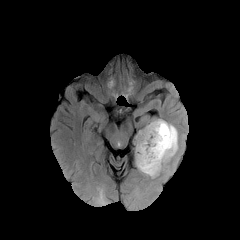
FLAIR MR image.
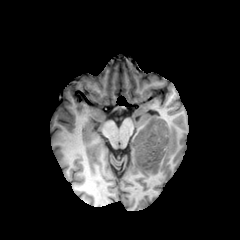
T1-weighted MR of the same slice.
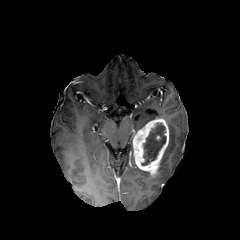
Post-contrast T1-weighted magnetic resonance.
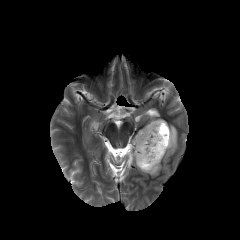
T2-weighted MR of the same slice.
Brain. 240x240.
Segmented structures:
* non-enhancing tumor core: l=141, t=123, r=166, b=165
* edema: l=139, t=122, r=178, b=177
* enhancing tumor: l=133, t=119, r=169, b=175